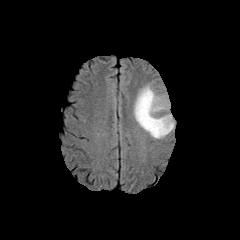
FLAIR magnetic resonance.
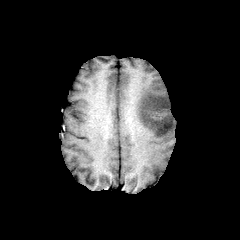
T1-weighted magnetic resonance.
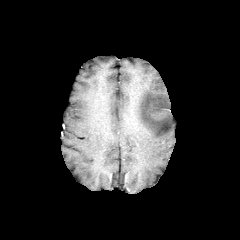
Same slice, post-contrast T1-weighted MR image.
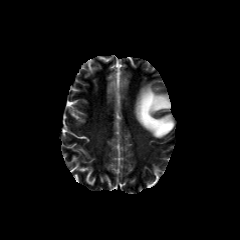
T2-weighted MRI.
Brain
edema:
  - [133, 81, 174, 139]